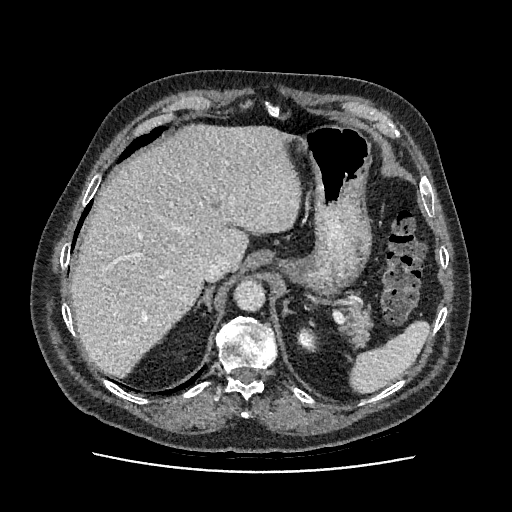

CT slice; Abdomen

Kidney: bounding box {"x1": 300, "y1": 333, "x2": 311, "y2": 345}.
Liver: bounding box {"x1": 72, "y1": 125, "x2": 299, "y2": 377}.